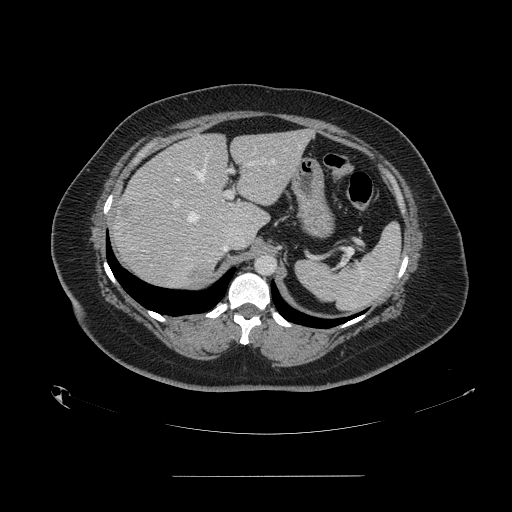 CT

spleen: 296 224 400 311